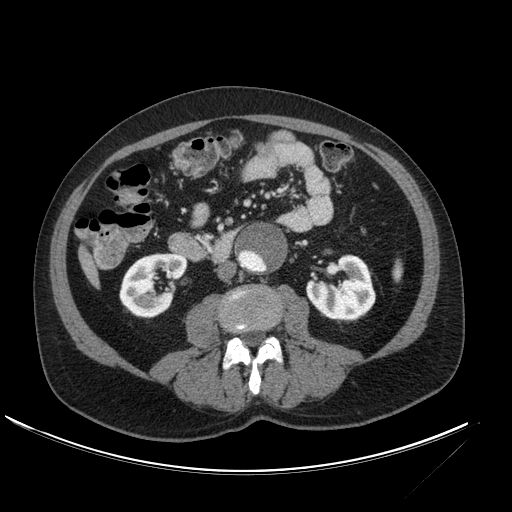
CT
The liver appears at box=[78, 246, 99, 288]. 2 kidney regions appear at box=[120, 254, 185, 316]; box=[307, 256, 374, 318].